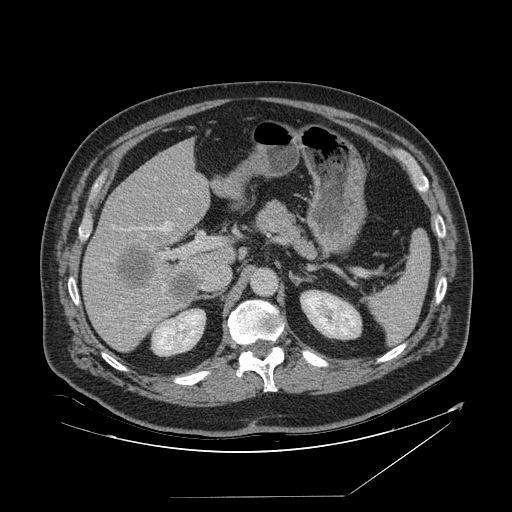

Abdomen | CT scan slice

Segmented structures:
- spleen: bbox(367, 232, 430, 345)